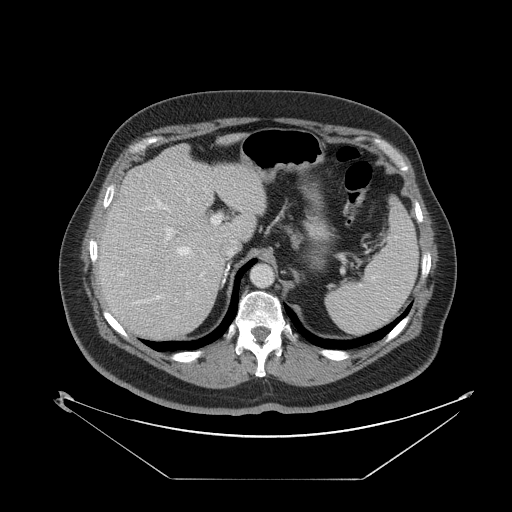

CT image; Abdomen; 512x512
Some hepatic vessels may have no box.
11 hepatic vessel regions appear at region(156, 295, 160, 298); region(145, 206, 152, 209); region(211, 215, 220, 224); region(157, 200, 170, 211); region(126, 269, 128, 271); region(164, 227, 171, 243); region(131, 299, 152, 304); region(187, 292, 189, 294); region(187, 198, 189, 202); region(177, 246, 192, 256); region(199, 272, 204, 278).